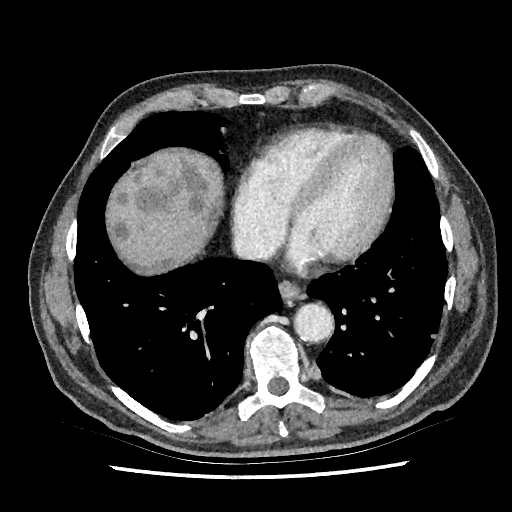 CT slice

The liver appears at 107, 148, 221, 264. 9 hepatic lesion regions are located at 115, 191, 127, 203; 123, 156, 151, 179; 134, 156, 209, 214; 126, 257, 175, 270; 156, 167, 165, 175; 133, 172, 142, 183; 206, 161, 215, 171; 206, 195, 219, 233; 112, 222, 128, 240.